Liver, Slice 26 of 54, Computed tomography, 512x512 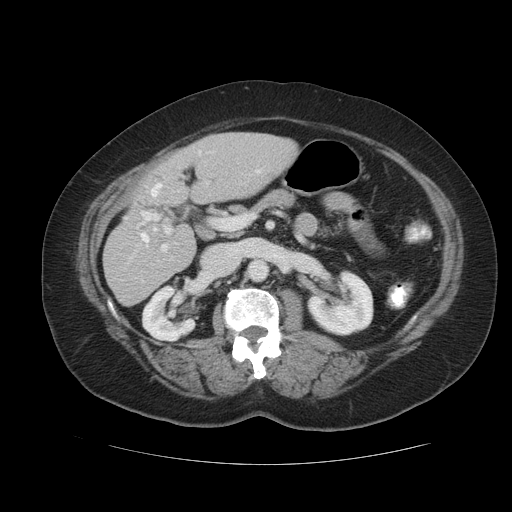

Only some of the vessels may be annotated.
Hepatic vessel: bounding box box=[152, 184, 160, 195]; box=[164, 226, 169, 233]; box=[219, 218, 235, 227]; box=[161, 245, 167, 250]; box=[141, 211, 158, 223]; box=[154, 228, 156, 230]; box=[141, 233, 148, 241]; box=[199, 152, 200, 153]; box=[256, 170, 260, 172].